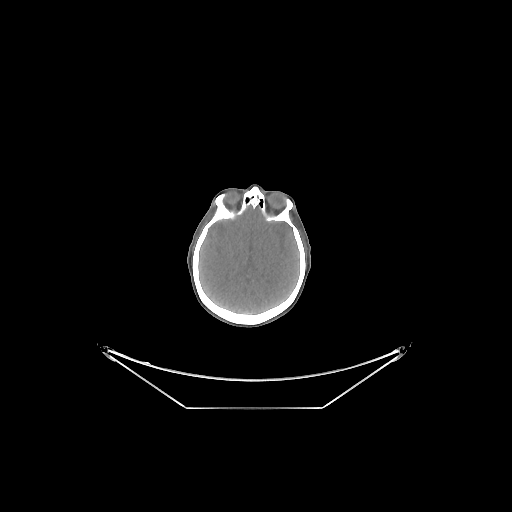 CT scan slice | Brain

<segmentation>
  <bone>(193, 194, 305, 324), (241, 186, 264, 209)</bone>
  <brain>(198, 205, 299, 314)</brain>
</segmentation>